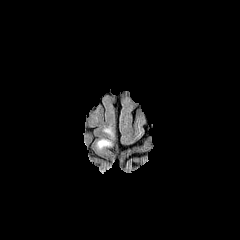
FLAIR magnetic resonance.
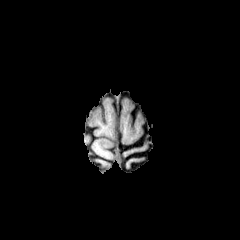
Same slice, T1-weighted magnetic resonance.
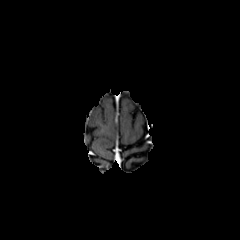
Post-contrast T1-weighted MR image.
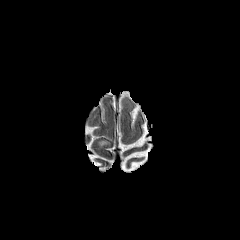
T2-weighted MRI.
Edema: x1=98, y1=139, x2=109, y2=147.